CT. 512x512. 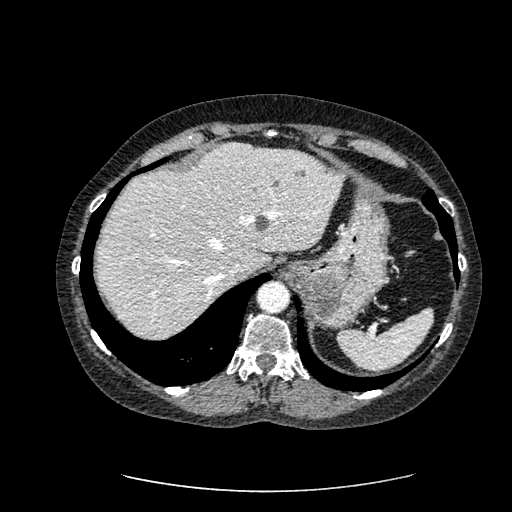

Liver = <bbox>94, 143, 341, 337</bbox>.
Hepatic lesion = <bbox>295, 169, 304, 176</bbox>, <bbox>272, 179, 280, 187</bbox>, <bbox>255, 216, 268, 231</bbox>.